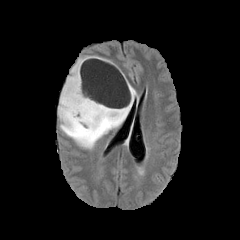
FLAIR MR.
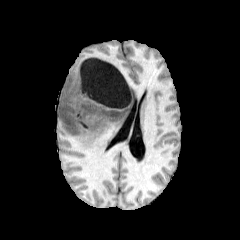
T1-weighted MR image.
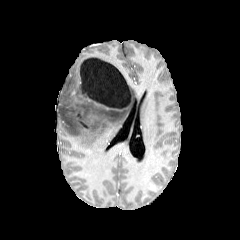
Post-contrast T1-weighted magnetic resonance of the same slice.
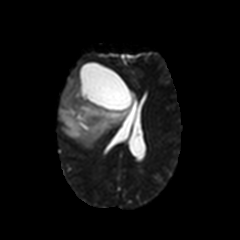
T2-weighted MR image.
Brain, 240x240
non-enhancing tumor core: <box>80,76,117,108</box>, <box>60,106,113,133</box>, <box>117,105,128,116</box> | edema: <box>57,56,137,148</box>